FLAIR MR image.
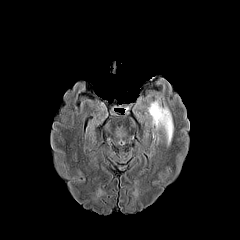
T1-weighted MR image.
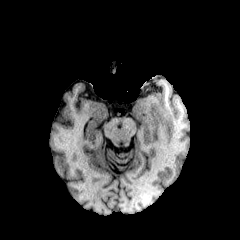
Post-contrast T1-weighted MR image.
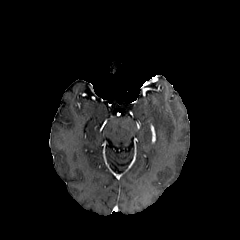
T2-weighted magnetic resonance.
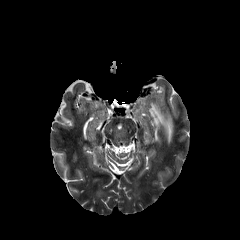
240x240 px
edema: <bbox>147, 100, 174, 146</bbox>